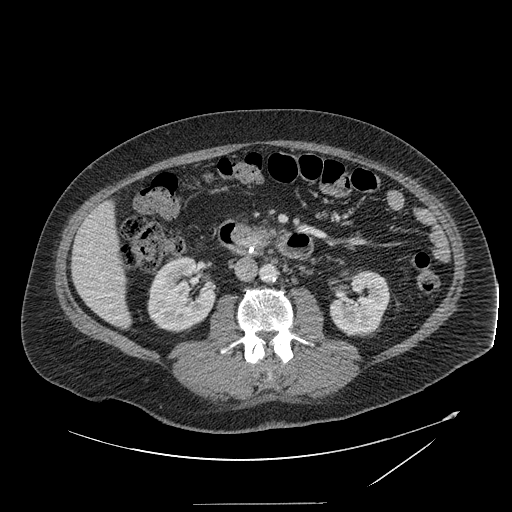
CT scan slice
Pancreatic tumor = x1=244, y1=228, x2=264, y2=247.
Pancreas = x1=234, y1=223, x2=257, y2=245; x1=259, y1=228, x2=276, y2=244.